Computed tomography. Abdomen. Image width 367 mm. Slice 607 of 677. 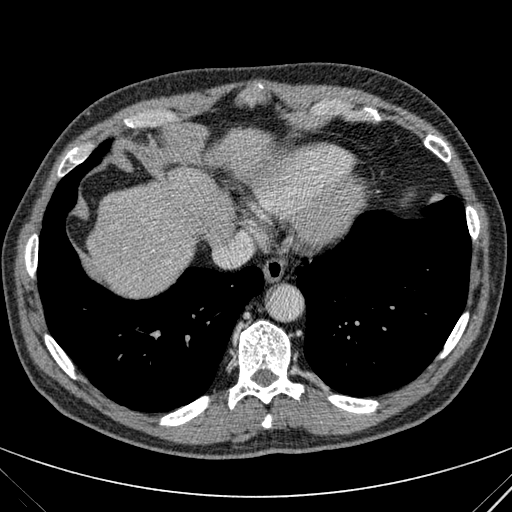
2 liver regions appear at box(204, 128, 271, 182); box(89, 167, 234, 295).